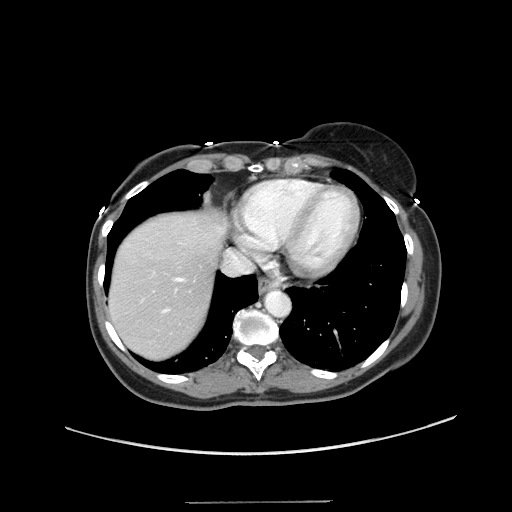

CT image. Liver. Image size 512x512.
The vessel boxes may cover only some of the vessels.
liver_tumor:
  - {"x1": 212, "y1": 214, "x2": 224, "y2": 228}
hepatic_vessel:
  - {"x1": 176, "y1": 278, "x2": 182, "y2": 280}
  - {"x1": 163, "y1": 309, "x2": 169, "y2": 311}
  - {"x1": 225, "y1": 250, "x2": 250, "y2": 273}